512x512, CT slice

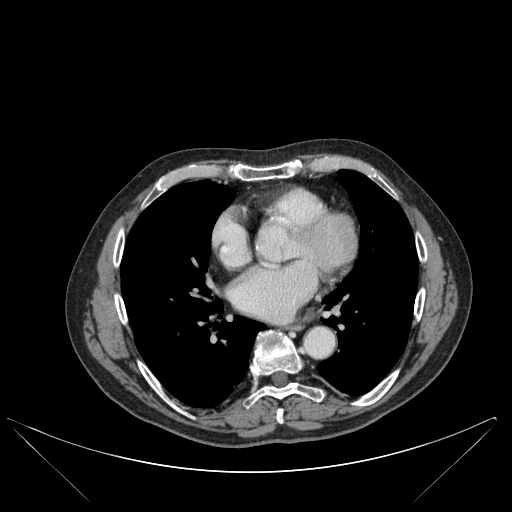

Segmented structures:
• bone: 416,233,427,260; 113,229,123,266; 353,370,398,405; 249,383,324,404; 251,330,301,376; 138,362,182,412; 414,288,424,320; 276,409,282,422; 114,294,126,323; 156,179,163,189; 220,161,302,180
• lung: 121,180,264,406; 317,170,418,394